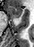 MRI slice. Medial temporal lobe.
The anterior hippocampus lies within left=9, top=6, right=22, bottom=17.